Liver | Slice index 582 | CT scan slice

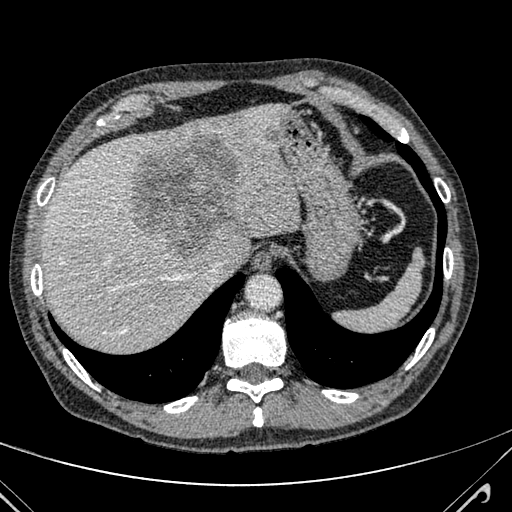
Focal liver lesion = rect(131, 133, 254, 261); rect(267, 129, 277, 143).
Liver = rect(43, 106, 300, 350).